Head, 240x240 px
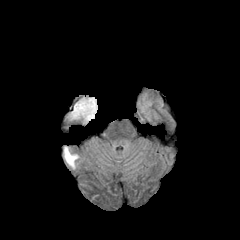
FLAIR MRI.
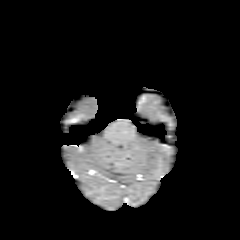
Same slice, T1-weighted MRI.
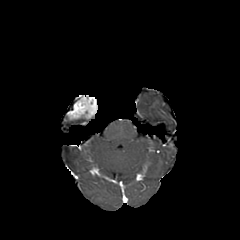
Post-contrast T1-weighted MRI.
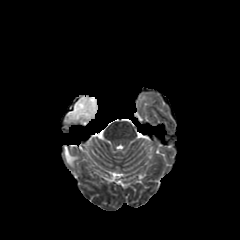
T2-weighted MRI.
Findings:
* edema: (x1=64, y1=147, x2=78, y2=168)
* enhancing tumor: (x1=67, y1=96, x2=97, y2=123)